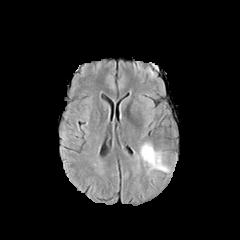
FLAIR MR image.
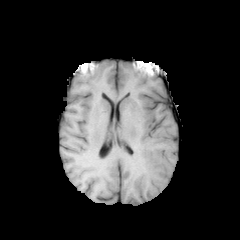
T1-weighted MRI.
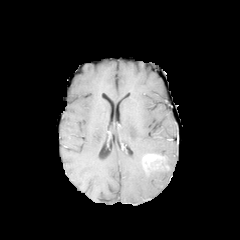
Post-contrast T1-weighted MR image.
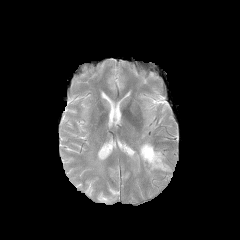
Same slice, T2-weighted MR image.
Head
The edema is located at [x1=131, y1=138, x2=165, y2=167]. The enhancing tumor appears at [x1=142, y1=151, x2=170, y2=172].